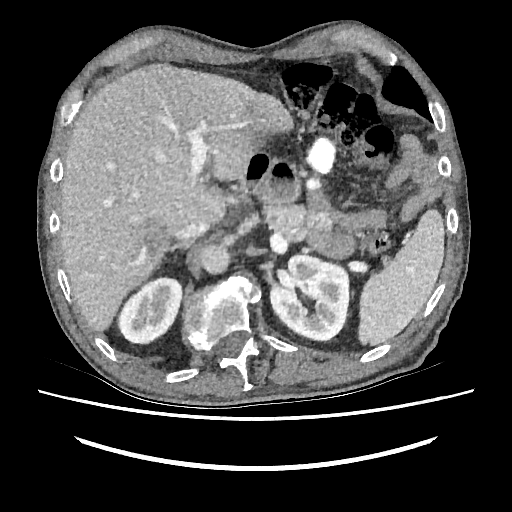 CT slice
Liver lesion = <box>247,123,277,149</box>, <box>138,218,170,255</box>.
Kidney = <box>271,255,348,339</box>, <box>119,278,181,342</box>.
Liver = <box>60,65,293,330</box>.